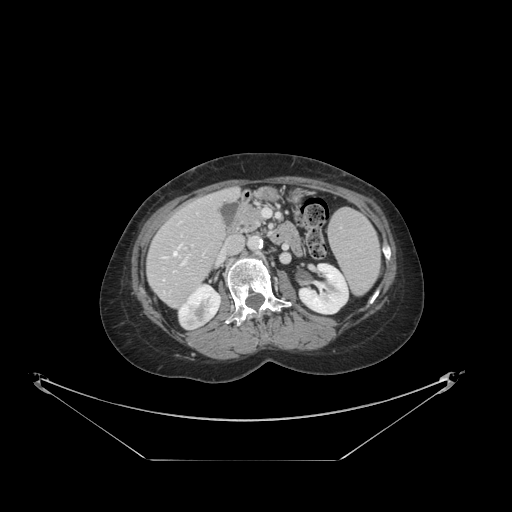

CT. Abdomen.

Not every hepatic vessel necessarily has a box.
{"hepatic_vessel": ["[173, 249, 177, 255]", "[178, 244, 184, 248]", "[180, 263, 184, 265]"]}